Slice index 7 | Abdomen | CT image | Image size 512x512 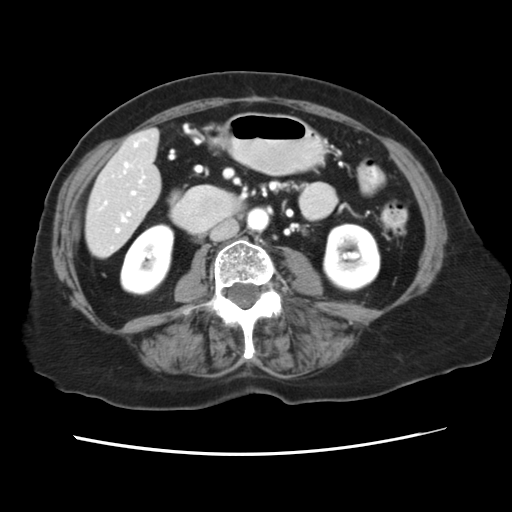
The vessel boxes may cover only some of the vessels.
{
  "hepatic_vessel": [
    "box(111, 248, 112, 249)",
    "box(124, 163, 130, 173)",
    "box(134, 136, 145, 147)",
    "box(139, 171, 144, 187)",
    "box(132, 192, 135, 194)",
    "box(121, 212, 130, 221)",
    "box(115, 228, 118, 231)",
    "box(99, 201, 106, 210)",
    "box(140, 199, 142, 201)"
  ]
}